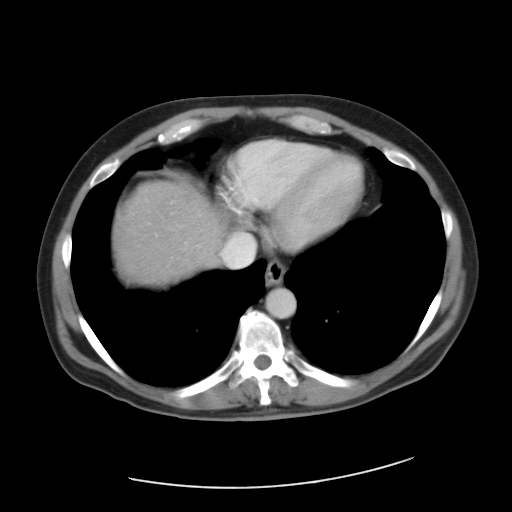
Abdomen | CT
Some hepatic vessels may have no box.
4 hepatic vessel regions are located at (x1=221, y1=242, x2=228, y2=264), (x1=185, y1=242, x2=187, y2=244), (x1=196, y1=243, x2=202, y2=247), (x1=171, y1=201, x2=173, y2=202).